CT scan slice; Field of view 388x388 mm; Slice 138 of 733
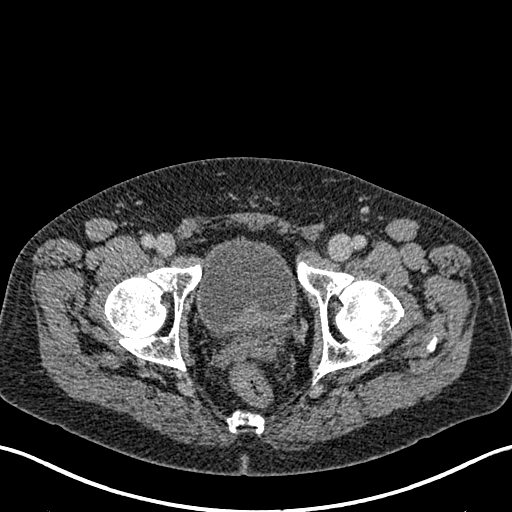

The urinary bladder is bounded by (x1=196, y1=238, x2=297, y2=329).